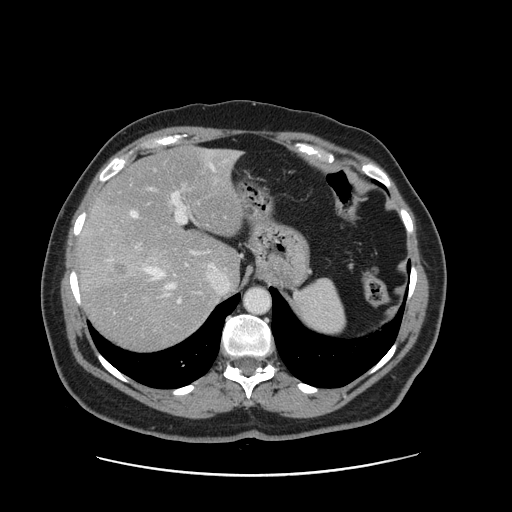 Liver, Computed tomography
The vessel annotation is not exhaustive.
<segmentation>
  <liver_tumor>bbox(112, 262, 126, 275)</liver_tumor>
  <hepatic_vessel>bbox(170, 190, 187, 223); bbox(192, 251, 200, 254); bbox(210, 165, 213, 168); bbox(146, 267, 163, 279); bbox(136, 246, 139, 248); bbox(178, 299, 180, 302); bbox(166, 283, 174, 289)</hepatic_vessel>
</segmentation>